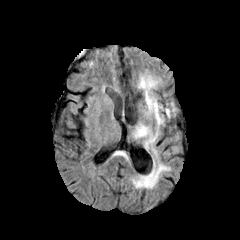
FLAIR MR image.
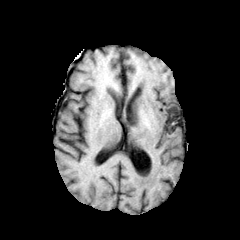
Same slice, T1-weighted MR.
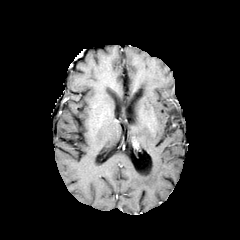
Post-contrast T1-weighted MR image.
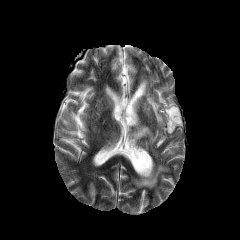
T2-weighted MR image.
2 edema regions appear at [132, 75, 178, 154], [132, 162, 169, 189].